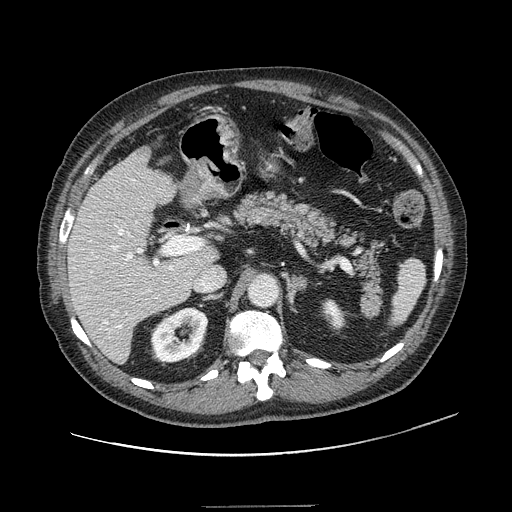
CT slice.

Pancreas at bbox(233, 191, 384, 316).